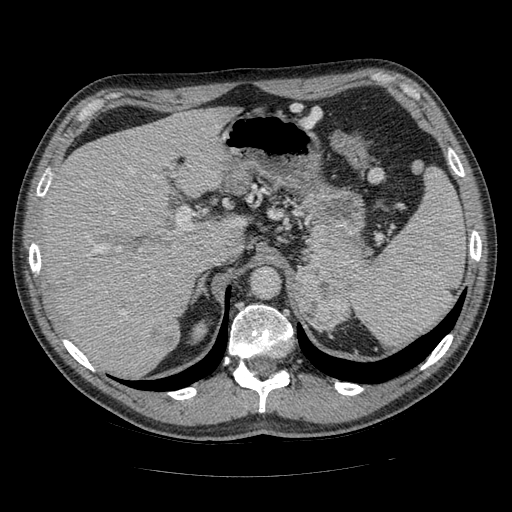

512x512 px, CT image
The pancreatic tumor is located at (x1=297, y1=263, x2=351, y2=329). 2 pancreas regions are bounded by (x1=303, y1=228, x2=368, y2=291), (x1=294, y1=275, x2=301, y2=314).